CT. 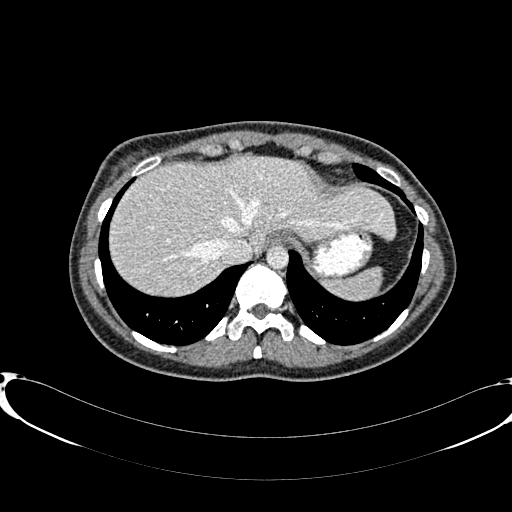 Segmented structures:
• liver: (109, 155, 395, 294)